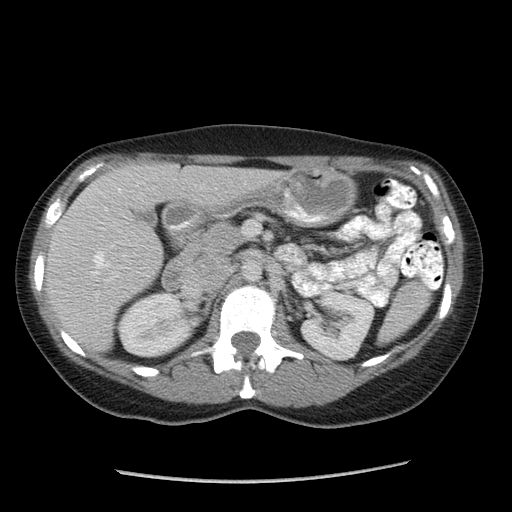 CT

Annotated regions:
* spleen: [x1=381, y1=281, x2=430, y2=340]